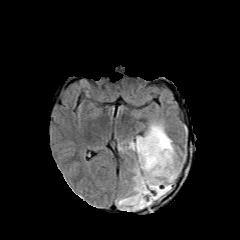
FLAIR MR image.
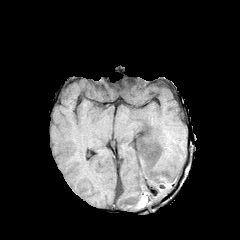
T1-weighted MR image.
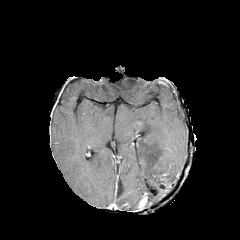
Same slice, post-contrast T1-weighted MR.
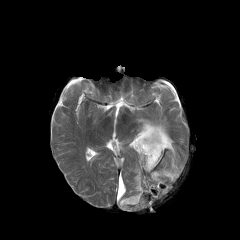
T2-weighted MR of the same slice.
Brain
Edema — {"x1": 116, "y1": 121, "x2": 179, "y2": 211}.